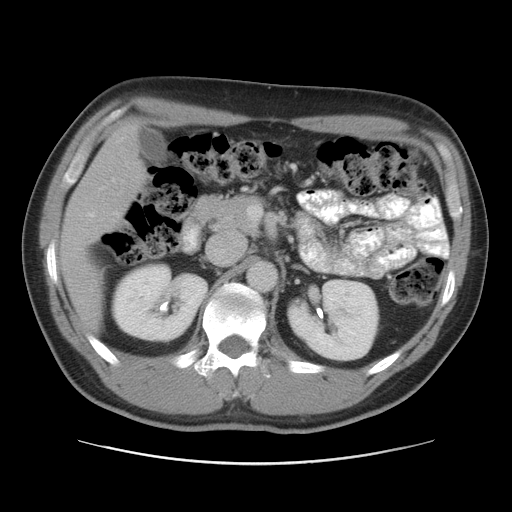

CT scan slice
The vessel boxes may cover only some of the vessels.
Hepatic vessel: bounding box <box>89,213,93,216</box>.